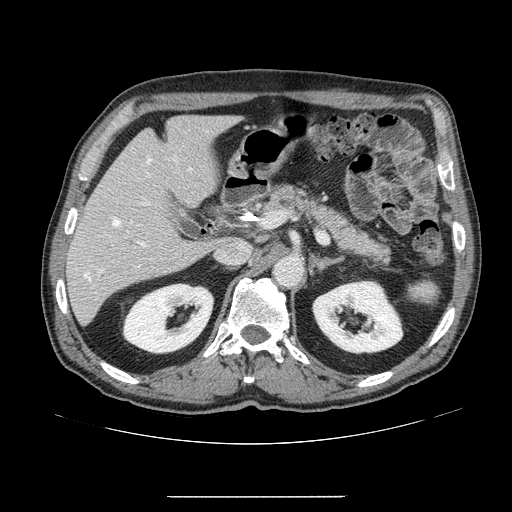
CT scan slice; Abdomen
Pancreas: bounding box <box>257,183,395,275</box>.